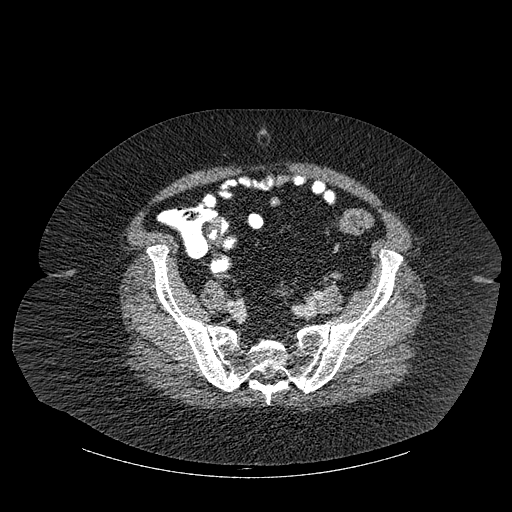

Computed tomography. 512x512.
Bone — l=147, t=245, r=402, b=404.